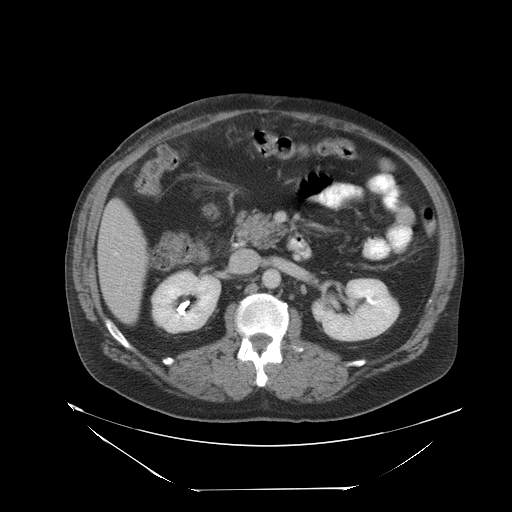

CT slice

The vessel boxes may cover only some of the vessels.
hepatic vessel: x1=115 y1=252 x2=116 y2=254